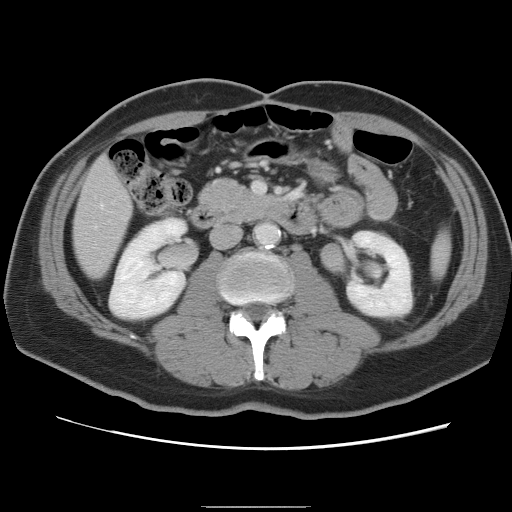 Image size 512x512, CT slice
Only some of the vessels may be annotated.
2 hepatic vessel regions appear at left=100, top=203, right=103, bottom=207; left=95, top=226, right=96, bottom=228.